512x512; Slice index 329; Computed tomography
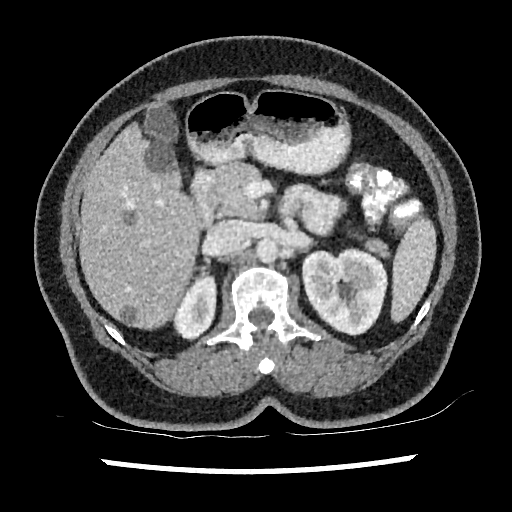 Kidney = l=297, t=250, r=386, b=334; l=175, t=277, r=215, b=337.
Liver = l=79, t=124, r=197, b=326.
Focal liver lesion = l=121, t=305, r=138, b=321; l=122, t=211, r=135, b=224; l=146, t=141, r=174, b=172.